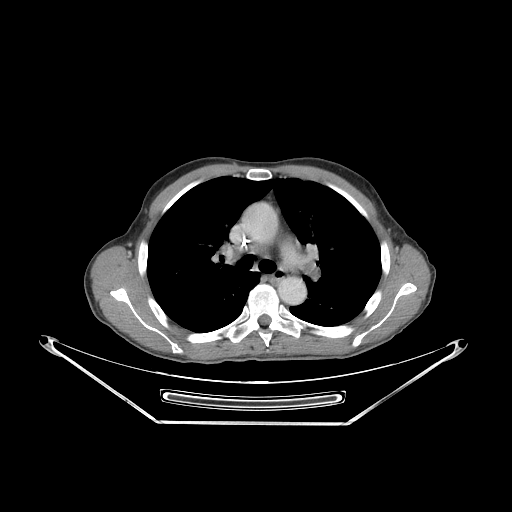

Computed tomography.

{"lung": ["bbox(147, 176, 381, 332)"], "bone": ["bbox(337, 188, 366, 215)", "bbox(164, 184, 191, 210)", "bbox(188, 284, 301, 346)", "bbox(353, 283, 416, 346)", "bbox(311, 324, 352, 337)", "bbox(247, 169, 271, 180)", "bbox(110, 288, 182, 352)", "bbox(138, 242, 147, 274)", "bbox(381, 243, 389, 273)", "bbox(148, 298, 167, 326)", "bbox(365, 292, 380, 316)"]}